FLAIR magnetic resonance.
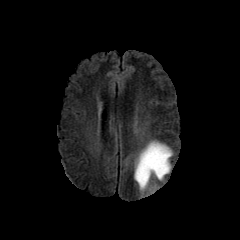
T1-weighted MRI.
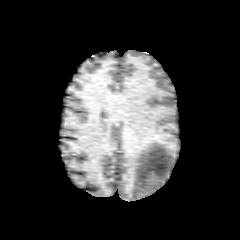
Post-contrast T1-weighted MR image.
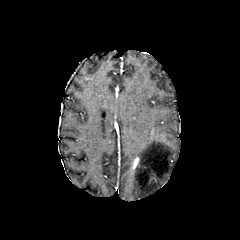
T2-weighted MRI.
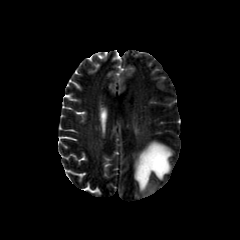
Brain
Findings:
- enhancing tumor: [x1=132, y1=157, x2=140, y2=168]
- edema: [x1=134, y1=140, x2=173, y2=194]